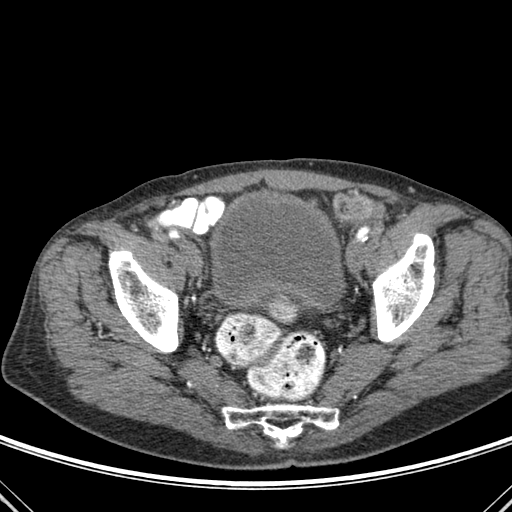
CT slice

Urinary bladder: 207 194 345 304.
Bone: 372 233 434 342, 109 250 178 352, 222 404 338 447.